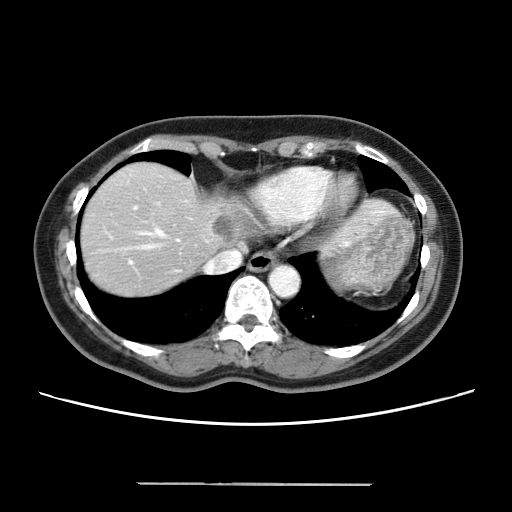 Computed tomography, Image size 512x512
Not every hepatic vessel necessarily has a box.
Findings:
* liver tumor: (215, 216, 234, 241)
* hepatic vessel: (134, 207, 136, 208), (130, 261, 131, 263), (205, 262, 210, 268), (143, 245, 152, 247), (155, 229, 161, 235)